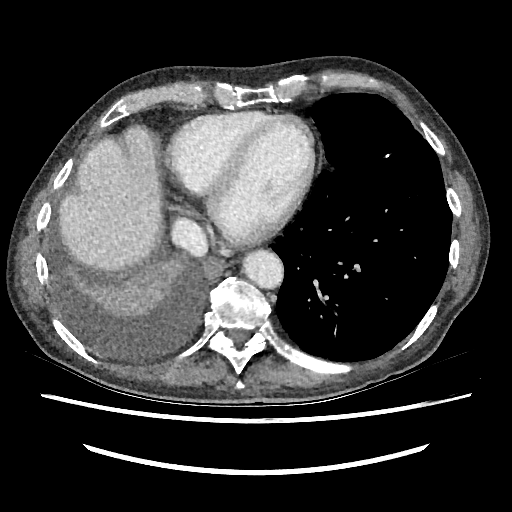

CT image. liver: (60, 128, 160, 270)